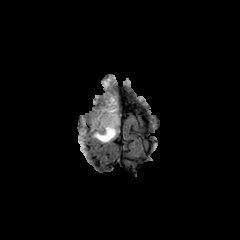
FLAIR MR image.
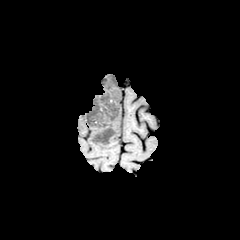
T1-weighted MRI.
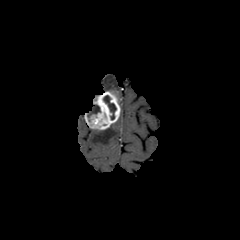
Same slice, post-contrast T1-weighted MRI.
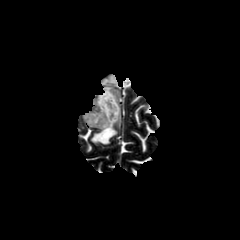
T2-weighted MRI of the same slice.
The enhancing tumor is at (84,91,120,130). 2 edema regions are located at (91,120,118,144), (104,78,111,90). 2 non-enhancing tumor core regions are located at (88,105,100,113), (104,95,115,112).